Slice 126/155; Image size 240x240; Brain
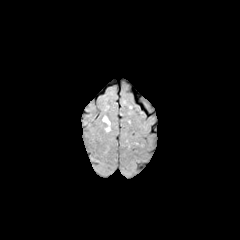
FLAIR MRI.
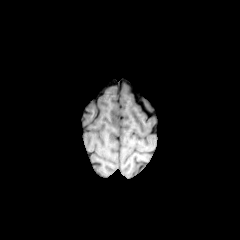
T1-weighted MR.
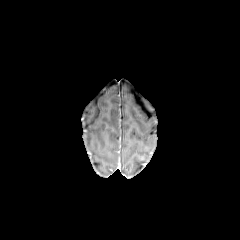
Post-contrast T1-weighted MRI.
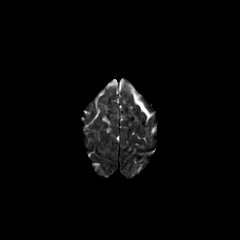
Same slice, T2-weighted MR image.
The edema is bounded by l=102, t=116, r=110, b=125.